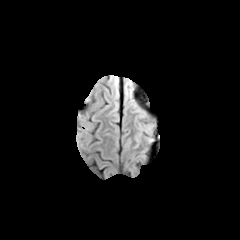
FLAIR MR.
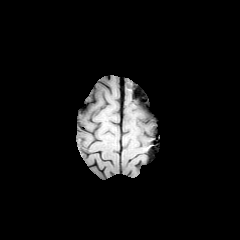
Same slice, T1-weighted MR.
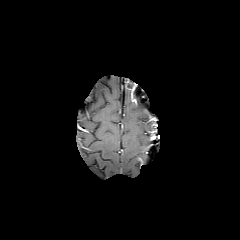
Post-contrast T1-weighted magnetic resonance.
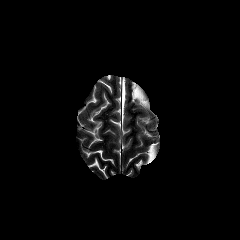
T2-weighted MRI.
Edema = box=[140, 124, 150, 133].